Liver; CT scan slice
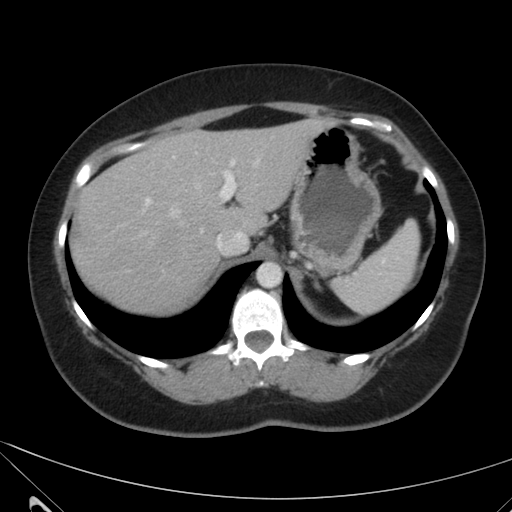 Segmented structures:
* liver: l=71, t=118, r=335, b=311